FLAIR MRI.
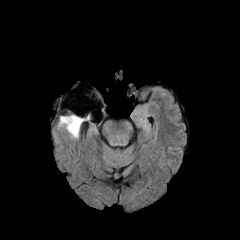
T1-weighted MRI.
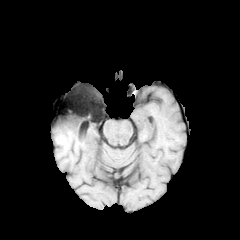
Post-contrast T1-weighted magnetic resonance.
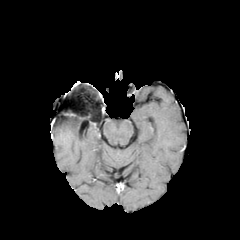
T2-weighted MR.
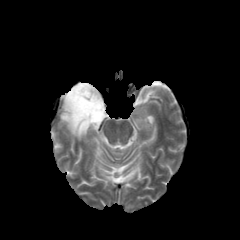
Brain; 240x240 px
{"non-enhancing_tumor_core": ["<bbox>60, 111, 81, 129</bbox>", "<bbox>70, 96, 84, 113</bbox>"], "edema": ["<bbox>57, 118, 81, 139</bbox>"]}